Slice index 462, CT, Chest
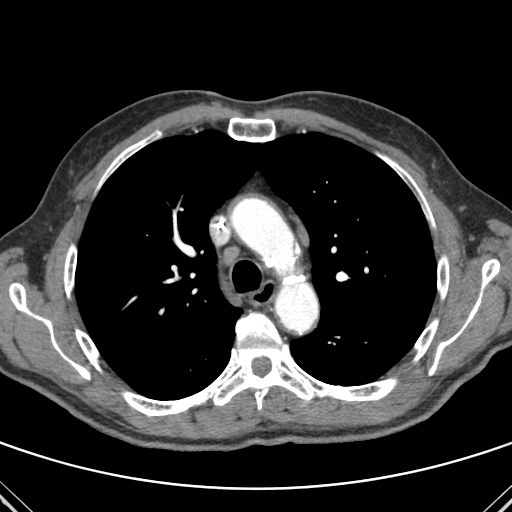

Lung: l=75, t=130, r=436, b=400.
Bone: l=228, t=117, r=275, b=141; l=378, t=154, r=435, b=227; l=98, t=137, r=149, b=187; l=429, t=259, r=499, b=375; l=9, t=283, r=90, b=379; l=437, t=255, r=449, b=299; l=122, t=312, r=397, b=415; l=414, t=319, r=438, b=361; l=64, t=244, r=76, b=297; l=75, t=329, r=100, b=370.